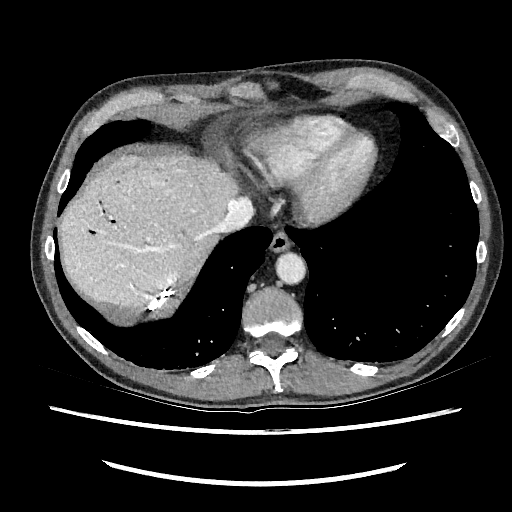 Abdomen; CT scan slice
Segmented structures:
• liver: bbox=[60, 153, 240, 311]